Brain. 240x240 px.
FLAIR magnetic resonance.
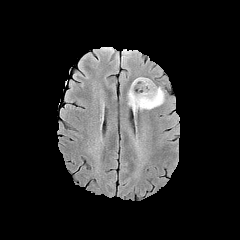
T1-weighted MRI.
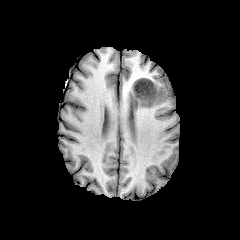
Post-contrast T1-weighted MRI.
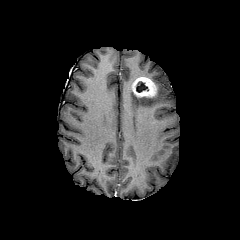
T2-weighted MR image.
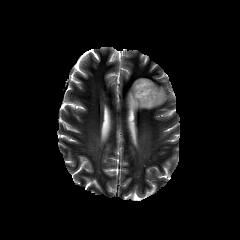
2 non-enhancing tumor core regions are located at (135, 81, 148, 92), (134, 93, 156, 100). The edema is located at (127, 84, 165, 118). The enhancing tumor is at (131, 77, 156, 97).